CT slice. Liver. Image size 512x512.
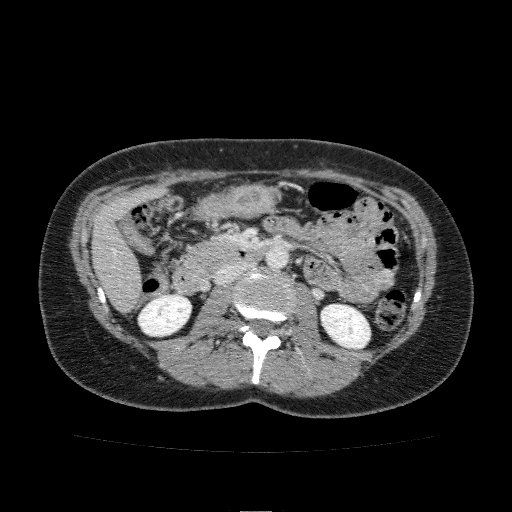

kidney:
  - (left=321, top=304, right=370, bottom=348)
  - (left=138, top=295, right=191, bottom=336)
liver:
  - (left=91, top=188, right=164, bottom=310)